240x240 px | Slice 86/155 | Head
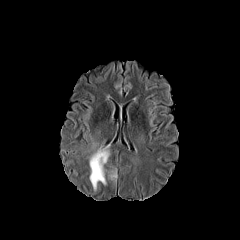
FLAIR magnetic resonance.
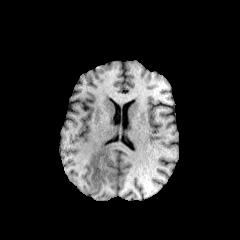
T1-weighted MR.
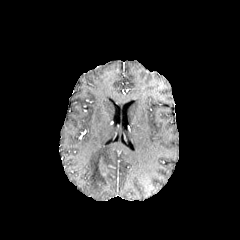
Post-contrast T1-weighted magnetic resonance.
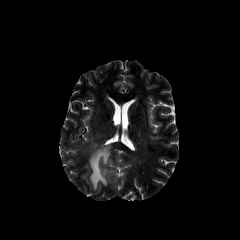
T2-weighted MRI of the same slice.
non-enhancing tumor core: <bbox>99, 161, 105, 174</bbox> | edema: <bbox>85, 139, 110, 191</bbox>